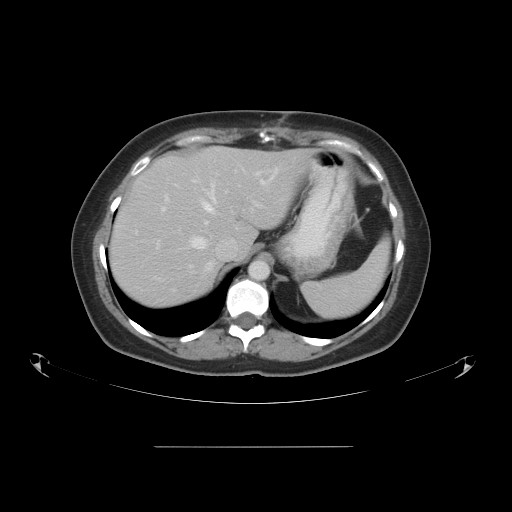 CT slice.
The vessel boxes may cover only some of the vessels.
The most prominent 15 hepatic vessel regions (of 18) appear at x1=260, y1=179, x2=267, y2=184; x1=216, y1=239, x2=236, y2=253; x1=162, y1=207, x2=165, y2=210; x1=265, y1=167, x2=278, y2=179; x1=253, y1=201, x2=262, y2=206; x1=176, y1=184, x2=178, y2=186; x1=157, y1=239, x2=159, y2=247; x1=257, y1=171, x2=262, y2=175; x1=241, y1=166, x2=244, y2=170; x1=202, y1=179, x2=216, y2=212; x1=165, y1=195, x2=168, y2=201; x1=251, y1=208, x2=253, y2=210; x1=206, y1=262, x2=212, y2=269; x1=191, y1=236, x2=206, y2=247; x1=193, y1=176, x2=200, y2=182.